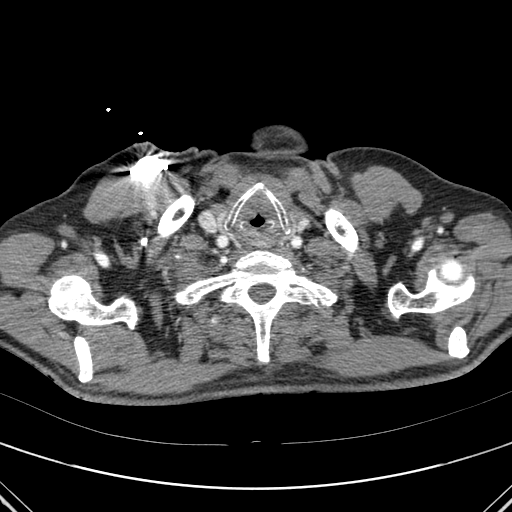 CT slice

Segmented structures:
* bone: bbox=[325, 208, 357, 255]; bbox=[174, 251, 337, 361]; bbox=[74, 336, 92, 382]; bbox=[48, 274, 137, 329]; bbox=[448, 326, 468, 358]; bbox=[412, 238, 422, 250]; bbox=[388, 258, 474, 317]; bbox=[158, 194, 194, 237]